CT slice | Abdomen 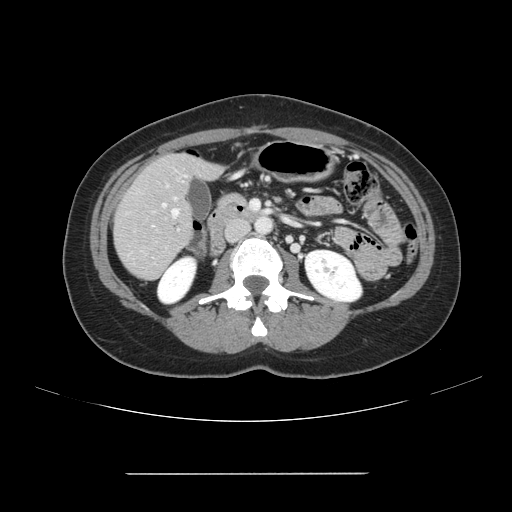

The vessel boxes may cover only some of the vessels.
2 hepatic vessel regions are bounded by <box>163,204,165,206</box>, <box>172,209,177,216</box>.